CT image; Pelvis 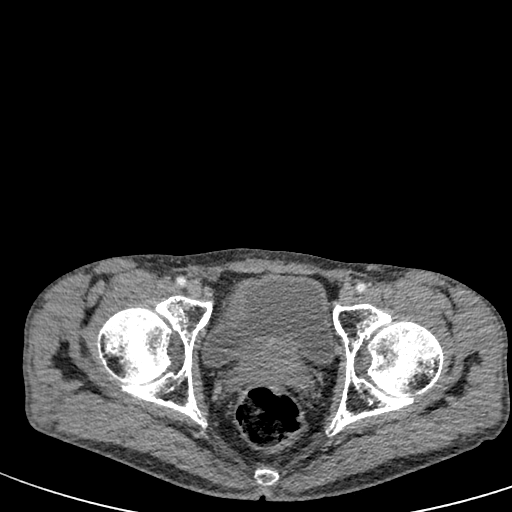 Urinary bladder = {"x1": 202, "y1": 273, "x2": 335, "y2": 366}.